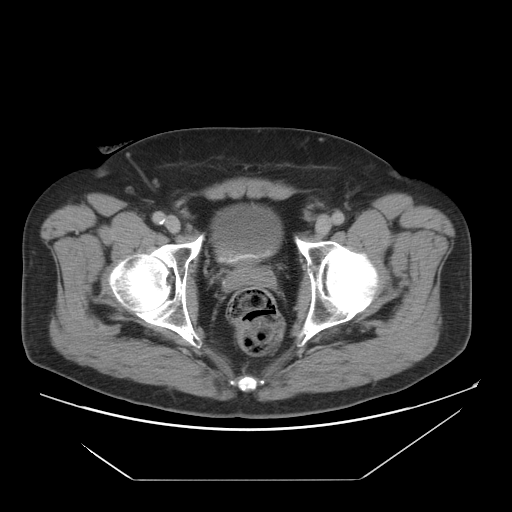
CT scan slice

Urinary bladder = 211:203:280:269.